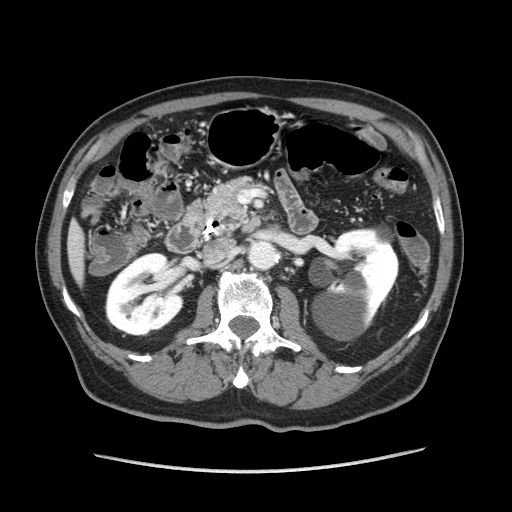 512x512; Computed tomography
Annotated regions:
- pancreas: (206, 176, 251, 230)